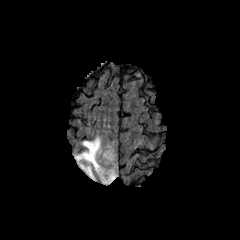
FLAIR MR image.
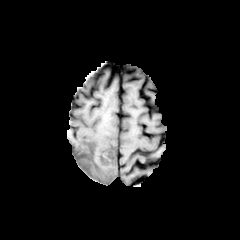
T1-weighted MRI.
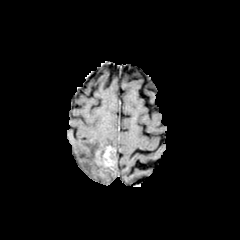
Post-contrast T1-weighted MRI.
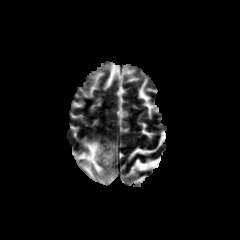
T2-weighted magnetic resonance of the same slice.
{
  "edema": [
    "rect(74, 137, 117, 184)"
  ],
  "enhancing_tumor": [
    "rect(95, 146, 116, 170)"
  ]
}